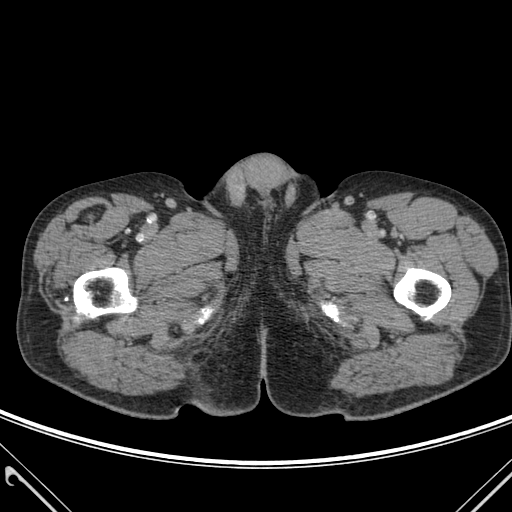
CT

{"bone": [{"x1": 391, "y1": 268, "x2": 450, "y2": 319}, {"x1": 74, "y1": 268, "x2": 141, "y2": 317}, {"x1": 311, "y1": 294, "x2": 360, "y2": 335}, {"x1": 177, "y1": 288, "x2": 222, "y2": 335}]}